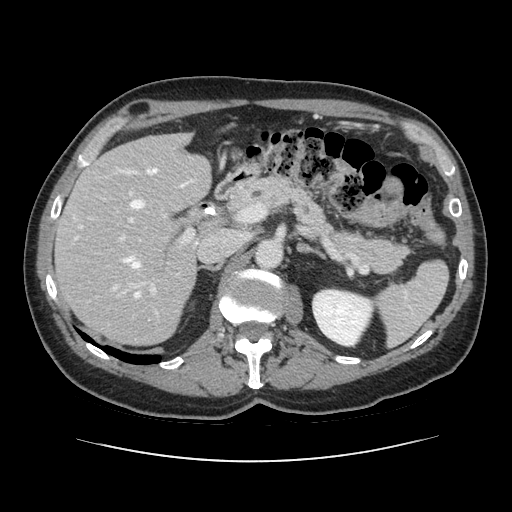
CT slice | 512x512 px
Pancreas = x1=229, y1=176, x2=407, y2=271.